Image size 512x512; Slice 64/205; CT; Field of view 312x312 mm 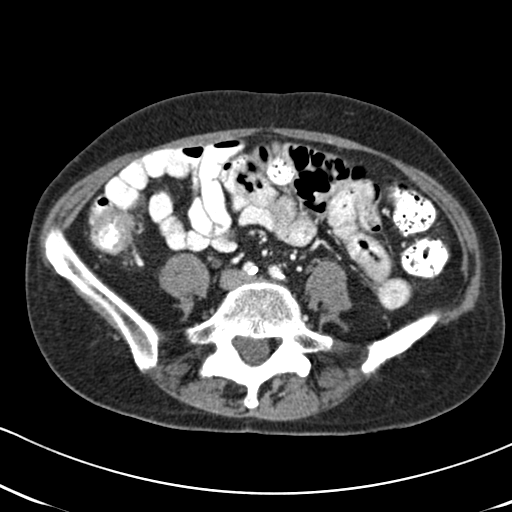

Colon tumor: {"x1": 91, "y1": 207, "x2": 132, "y2": 254}.